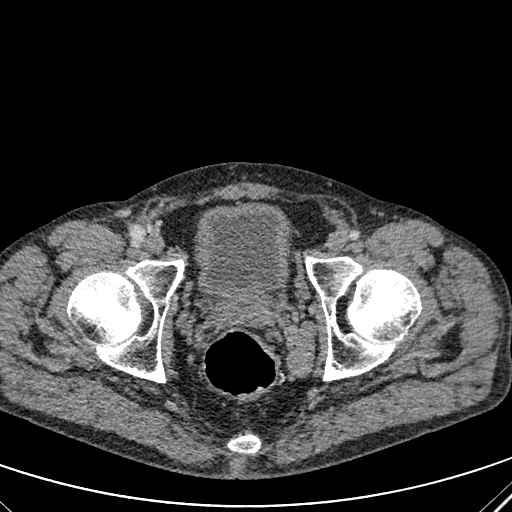
Image size 512x512; Computed tomography; Lower abdomen

<segmentation>
  <urinary_bladder>box(205, 210, 279, 292)</urinary_bladder>
</segmentation>